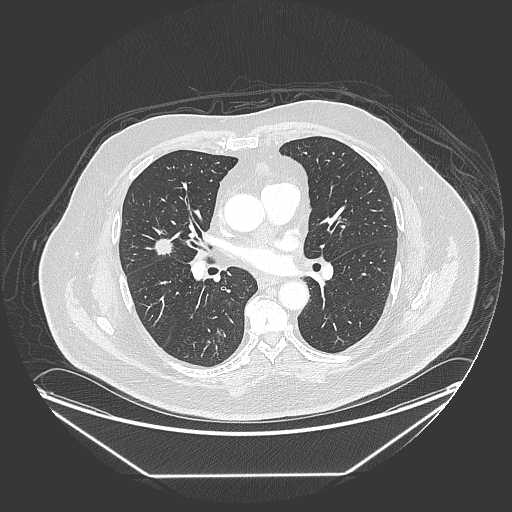
CT image
- lung tumor: box(154, 238, 175, 258)